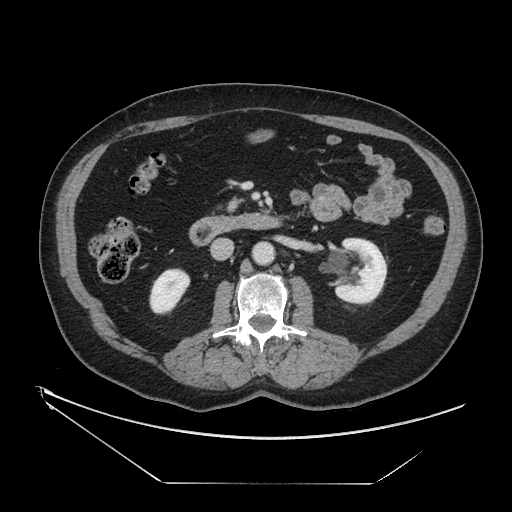 CT image

Pancreatic tumor — l=228, t=198, r=240, b=211.